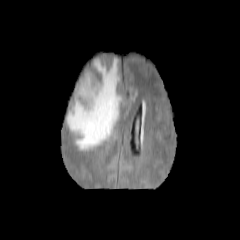
FLAIR MR image.
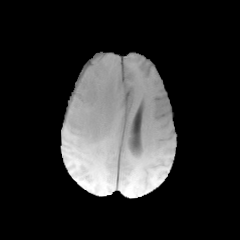
T1-weighted MRI of the same slice.
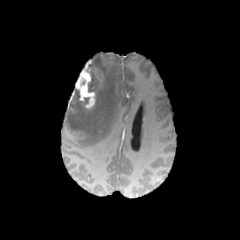
Same slice, post-contrast T1-weighted MR.
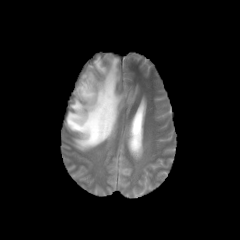
T2-weighted MR of the same slice.
240x240 px
Non-enhancing tumor core at x1=75, y1=87, x2=89, y2=110; x1=87, y1=58, x2=103, y2=100.
Edema at x1=66, y1=56, x2=122, y2=151.
Enhancing tumor at x1=75, y1=60, x2=96, y2=108.